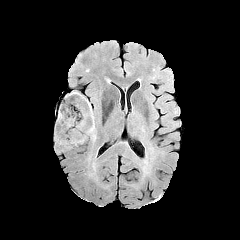
FLAIR MR.
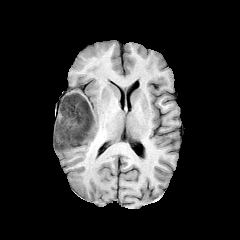
T1-weighted MR image.
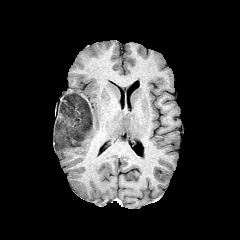
Post-contrast T1-weighted MR of the same slice.
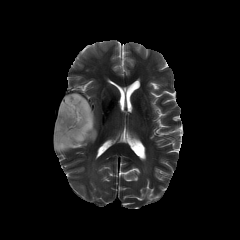
T2-weighted MR image.
{
  "edema": [
    "region(58, 98, 67, 116)"
  ],
  "non-enhancing_tumor_core": [
    "region(55, 94, 96, 150)"
  ]
}